CT scan slice, Slice index 163, Image width 388 mm, Lower abdomen 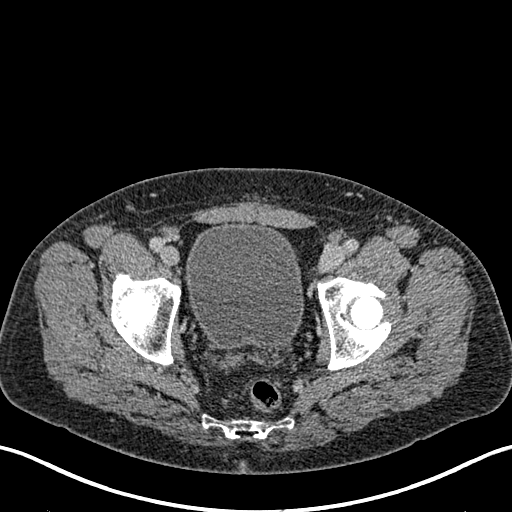
Urinary bladder = x1=185 y1=221 x2=303 y2=347.